Image size 240x240. Slice 82 of 155.
FLAIR MR.
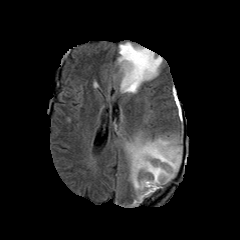
T1-weighted MR.
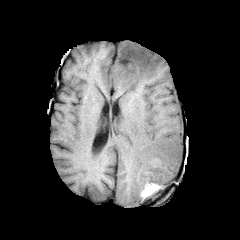
Post-contrast T1-weighted MR image.
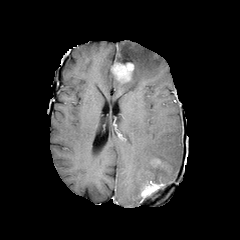
T2-weighted magnetic resonance.
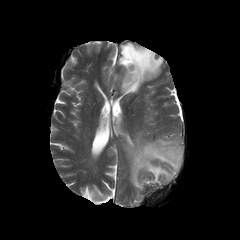
Enhancing tumor: <box>141,181,162,196</box>, <box>113,62,134,81</box>.
Non-enhancing tumor core: <box>118,46,153,70</box>.
Edema: <box>125,135,181,195</box>, <box>118,42,161,93</box>.